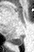

Hippocampus; MR image
posterior hippocampus: bbox=[10, 35, 22, 45]